FLAIR magnetic resonance.
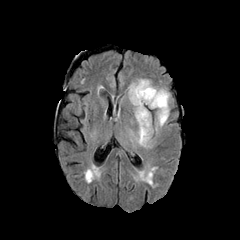
T1-weighted MR.
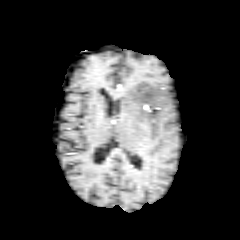
Post-contrast T1-weighted MRI.
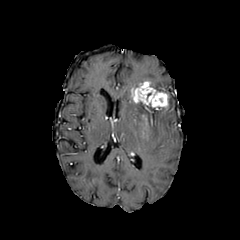
T2-weighted MR.
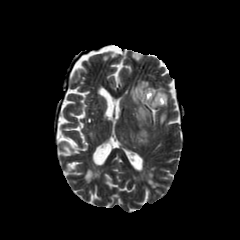
Head | 240x240 px
Edema at rect(128, 79, 169, 146); rect(148, 104, 169, 126).
Enhancing tumor at rect(132, 82, 167, 106).